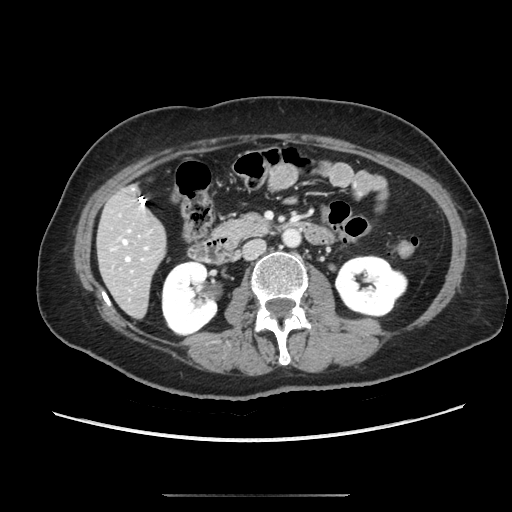
Image size 512x512; CT slice
The pancreas appears at 220,214,266,237.